CT scan slice
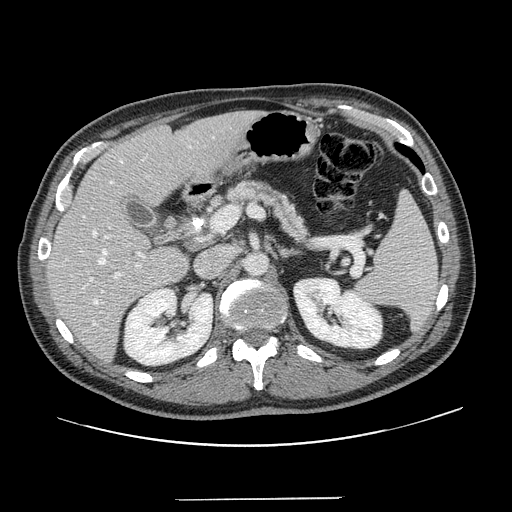
2 pancreas regions are bounded by left=178, top=209, right=222, bottom=254; left=221, top=177, right=314, bottom=245.